MRI | Hippocampus | Image size 38x50 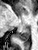

The posterior hippocampus is bounded by [16, 27, 30, 41].